512x512 px. CT image. Slice 379/771. 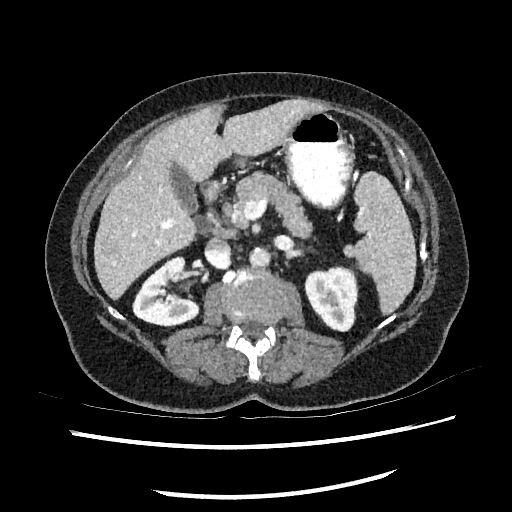

Annotated regions:
- liver: 93:100:320:300
- hepatic lesion: 102:240:116:255
- kidney: 134:258:197:325, 306:268:356:330